FLAIR magnetic resonance.
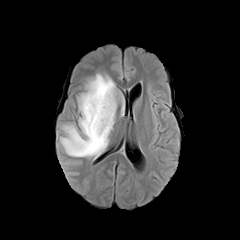
T1-weighted MR.
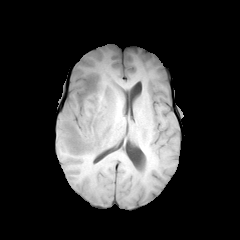
Post-contrast T1-weighted MR image.
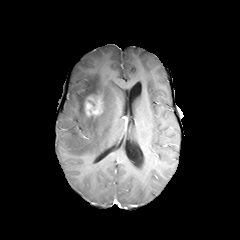
T2-weighted MR.
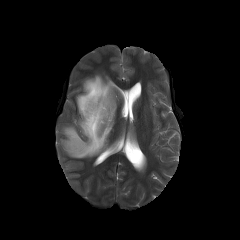
Brain.
2 edema regions are bounded by 121:95:124:116, 59:74:119:159. The non-enhancing tumor core is at 85:95:104:115.